Slice 118 of 155
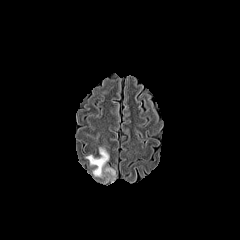
FLAIR MR image.
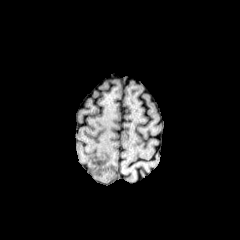
T1-weighted MRI.
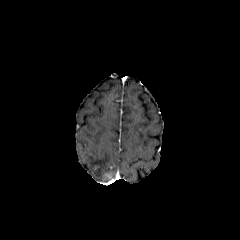
Post-contrast T1-weighted MR of the same slice.
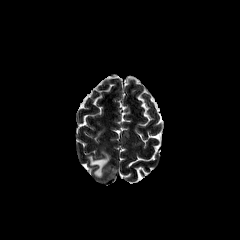
T2-weighted MR.
edema: [86,147,109,175] | enhancing tumor: [102,172,113,184]